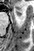
MRI slice. Segmented structures:
• anterior hippocampus: {"x1": 16, "y1": 10, "x2": 23, "y2": 20}